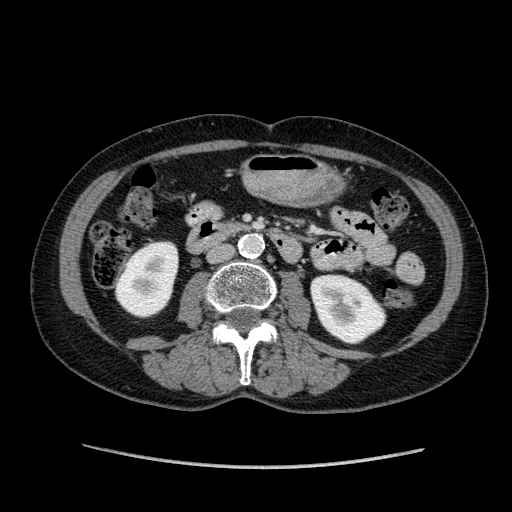

CT scan slice | Abdomen
2 kidney regions are located at (311, 276, 383, 342), (116, 243, 177, 315).